Brain.
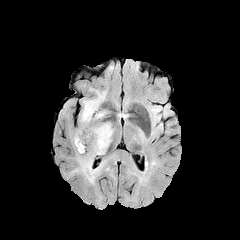
FLAIR MR image.
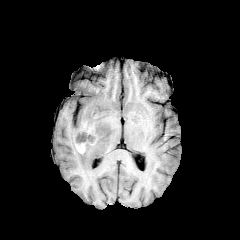
T1-weighted MR of the same slice.
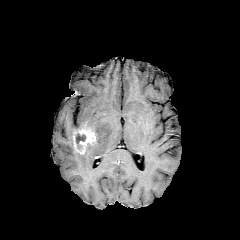
Post-contrast T1-weighted MRI.
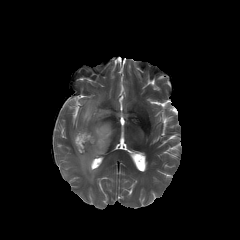
T2-weighted MR image.
non-enhancing tumor core: [76,134,85,143] | enhancing tumor: [73,128,95,153] | edema: [117,111,128,119], [78,122,113,183], [79,89,108,123]